Slice index 432, Computed tomography, Abdomen 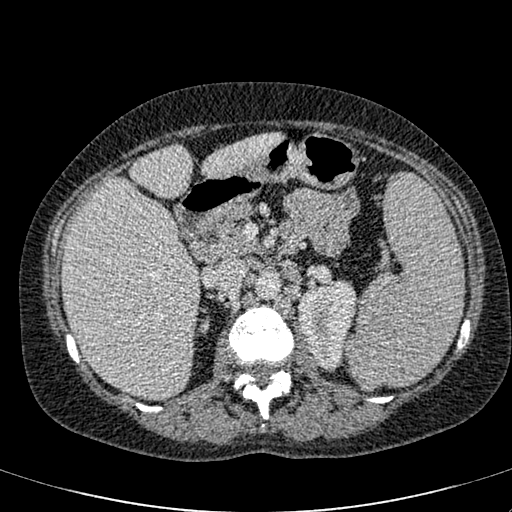
{"liver": ["bbox(129, 145, 191, 195)", "bbox(202, 133, 281, 177)", "bbox(63, 177, 199, 398)"], "kidney": ["bbox(298, 278, 355, 368)", "bbox(201, 321, 208, 331)"]}